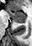

MRI; Medial temporal lobe

Posterior hippocampus = box=[13, 20, 25, 22].
Anterior hippocampus = box=[9, 11, 25, 19].